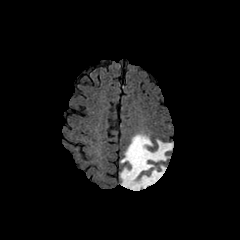
FLAIR MRI.
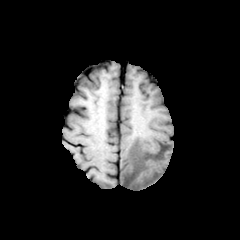
Same slice, T1-weighted MR image.
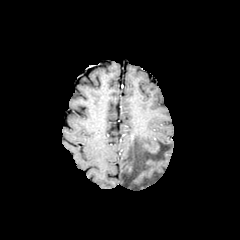
Post-contrast T1-weighted magnetic resonance.
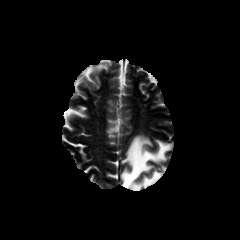
Same slice, T2-weighted MRI.
The edema is located at bbox=[120, 134, 173, 190].